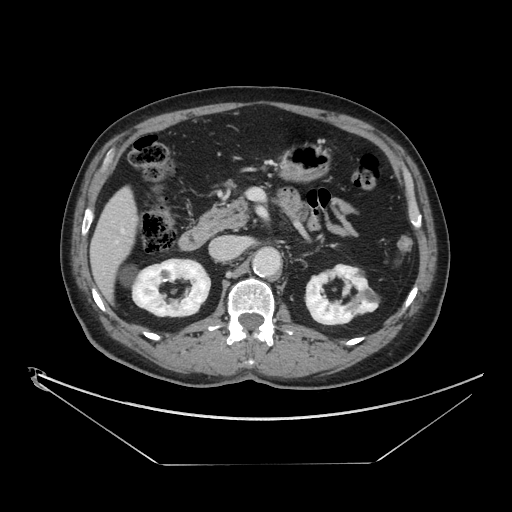

CT slice.

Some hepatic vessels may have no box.
hepatic vessel: bbox(121, 229, 124, 232); bbox(116, 241, 118, 243)